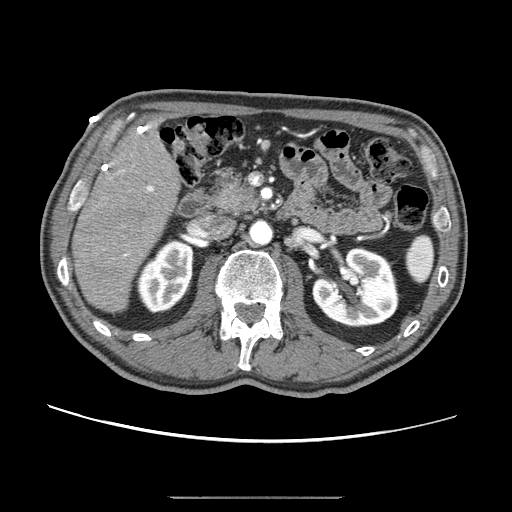
CT

The pancreatic tumor lies within 225 186 252 208. The pancreas lies within 213 173 262 214.